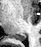
MR. 41x47.

The posterior hippocampus is bounded by 15 34 26 40.